Slice 64 of 131, Abdomen, CT scan slice 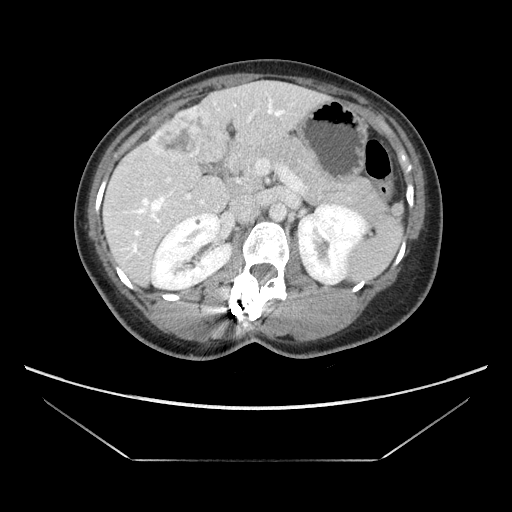 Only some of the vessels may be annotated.
Hepatic vessel: bounding box bbox(278, 167, 288, 181); bbox(152, 200, 161, 210); bbox(256, 160, 268, 169).
Liver tumor: bounding box bbox(153, 109, 204, 159).